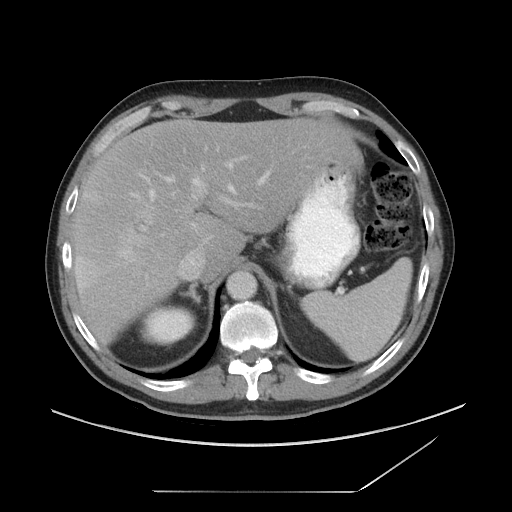
512x512 px, Abdomen, CT
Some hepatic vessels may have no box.
<segmentation>
  <hepatic_vessel>(x1=194, y1=180, x2=196, y2=182)</hepatic_vessel>
</segmentation>